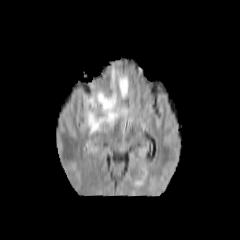
FLAIR MR image.
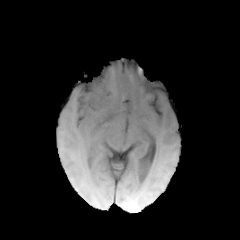
T1-weighted MRI.
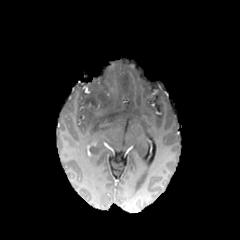
Post-contrast T1-weighted MRI.
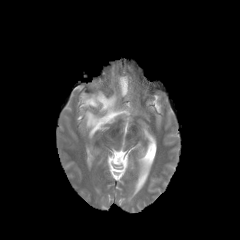
T2-weighted MR image of the same slice.
240x240 px | Head
• edema: box=[81, 80, 128, 136]; box=[116, 76, 128, 98]
• non-enhancing tumor core: box=[79, 78, 114, 108]